FLAIR MRI.
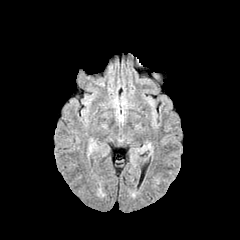
T1-weighted MRI.
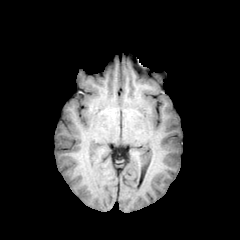
Post-contrast T1-weighted magnetic resonance.
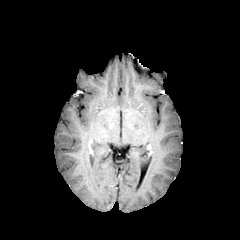
T2-weighted MR.
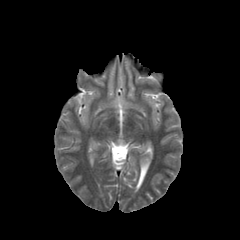
Head
{
  "edema": [
    "l=112, t=96, r=128, b=106"
  ]
}